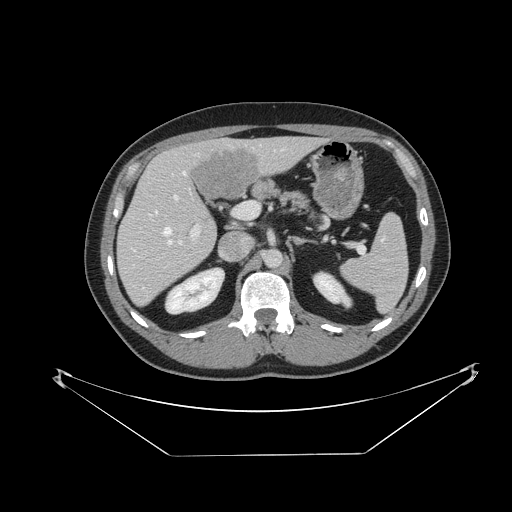
CT.
The spleen is bounded by bbox(341, 214, 407, 311).